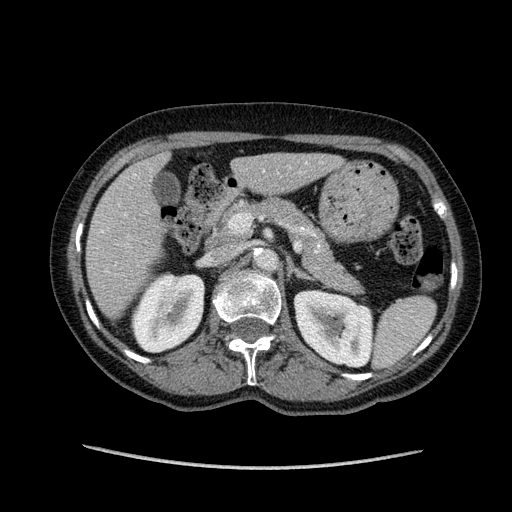 CT scan slice. Image size 512x512.
Liver: bounding box box(87, 158, 163, 308); box(236, 152, 333, 192).
Kidney: bounding box box(134, 275, 203, 351); box(295, 291, 371, 366).